Cardiac. Image width 400 mm. MRI slice.
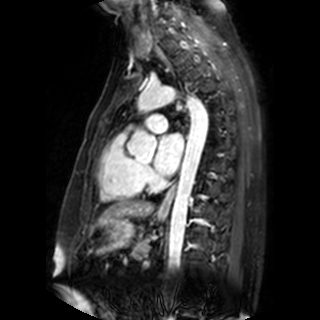
- left atrium: bbox=[154, 134, 183, 175]